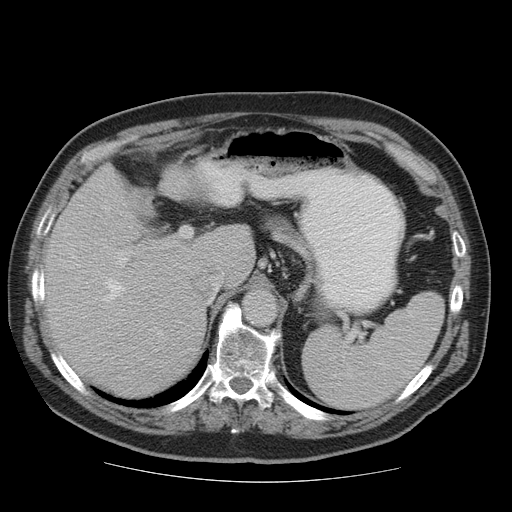 CT scan slice
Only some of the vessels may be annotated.
<segmentation partial="true">
  <hepatic_vessel shown="15" total="16"><box>103,279,124,302</box>, <box>174,241,176,242</box>, <box>80,268,85,272</box>, <box>163,254,165,255</box>, <box>150,313,152,315</box>, <box>151,300,153,301</box>, <box>193,312,195,314</box>, <box>103,305,108,307</box>, <box>116,251,131,266</box>, <box>76,263,79,267</box>, <box>158,331,161,334</box>, <box>162,243,168,248</box>, <box>180,228,191,236</box>, <box>72,255,76,258</box>, <box>102,274,104,277</box></hepatic_vessel>
</segmentation>